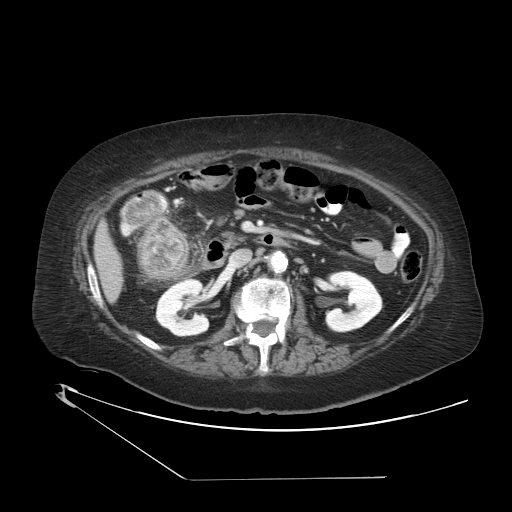
CT.

Colon tumor: 124, 194, 160, 224; 138, 219, 187, 279.